Head. Image width 240 mm.
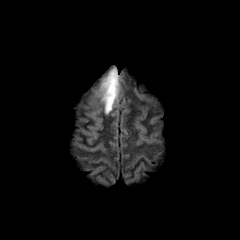
FLAIR MR.
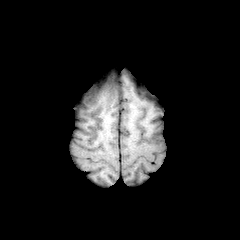
T1-weighted MR.
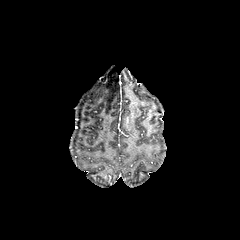
Post-contrast T1-weighted MR image.
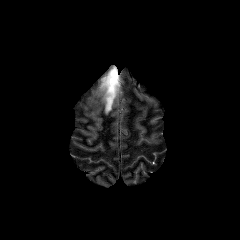
T2-weighted MR.
{
  "edema": [
    {"x1": 98, "y1": 66, "x2": 121, "y2": 114}
  ]
}